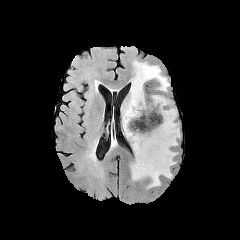
FLAIR MR.
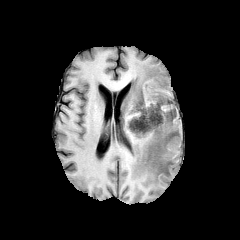
T1-weighted MR.
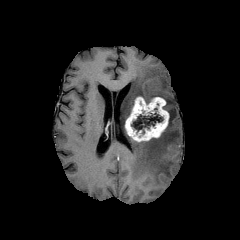
Post-contrast T1-weighted MR image.
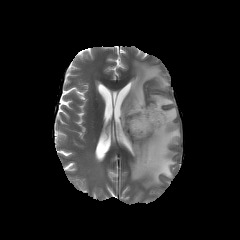
T2-weighted MR.
- edema: 164,100,173,110; 122,108,179,187; 121,61,169,125
- enhancing tumor: 125,96,169,141
- non-enhancing tumor core: 143,108,174,151; 131,108,163,134